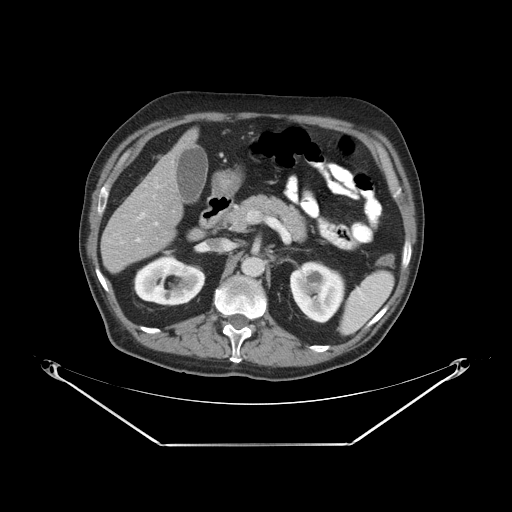
Abdomen. Computed tomography.
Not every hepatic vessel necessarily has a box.
Hepatic vessel at (left=135, top=211, right=146, bottom=221), (left=145, top=193, right=147, bottom=194), (left=170, top=160, right=173, bottom=164), (left=135, top=238, right=140, bottom=241), (left=141, top=195, right=143, bottom=196), (left=152, top=194, right=155, bottom=198), (left=153, top=177, right=157, bottom=188), (left=154, top=221, right=158, bottom=225).